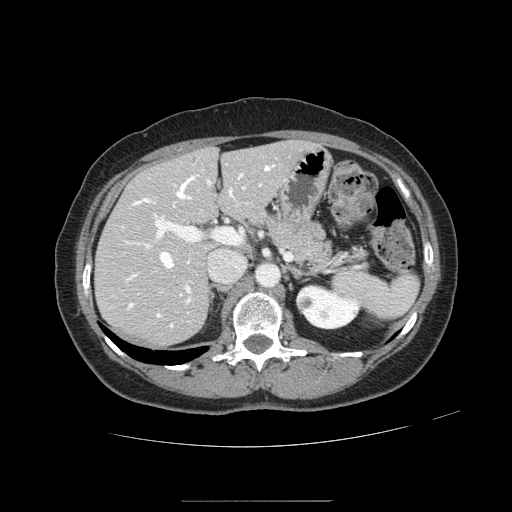

512x512 | CT slice

The pancreas is at (257, 212, 336, 272).